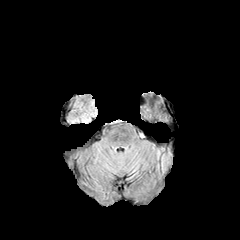
FLAIR MRI.
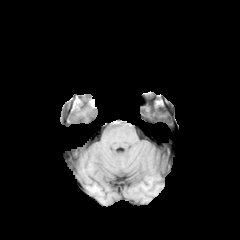
T1-weighted magnetic resonance of the same slice.
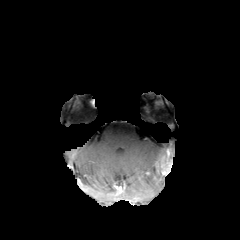
Post-contrast T1-weighted MR of the same slice.
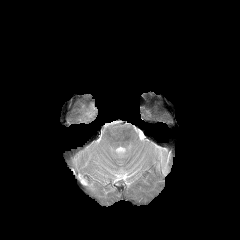
T2-weighted MRI of the same slice.
Image size 240x240
Segmented structures:
- non-enhancing tumor core: 155 152 173 174